512x512 px, Slice 24 of 37, CT slice
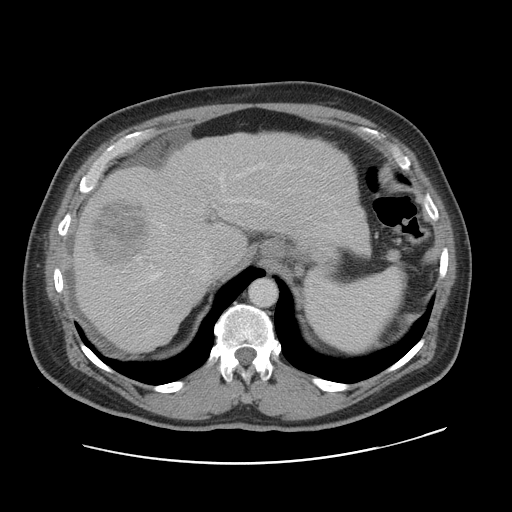

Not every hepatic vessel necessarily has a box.
[15/19] hepatic vessel: l=213, t=204, r=215, b=206; l=203, t=252, r=212, b=260; l=123, t=270, r=128, b=272; l=150, t=272, r=162, b=280; l=159, t=222, r=164, b=228; l=150, t=264, r=153, b=268; l=129, t=282, r=146, b=290; l=236, t=166, r=257, b=176; l=220, t=211, r=223, b=213; l=259, t=162, r=264, b=168; l=199, t=205, r=203, b=210; l=224, t=197, r=251, b=202; l=253, t=199, r=266, b=205; l=151, t=219, r=154, b=221; l=219, t=173, r=225, b=191 | liver tumor: l=90, t=199, r=150, b=265